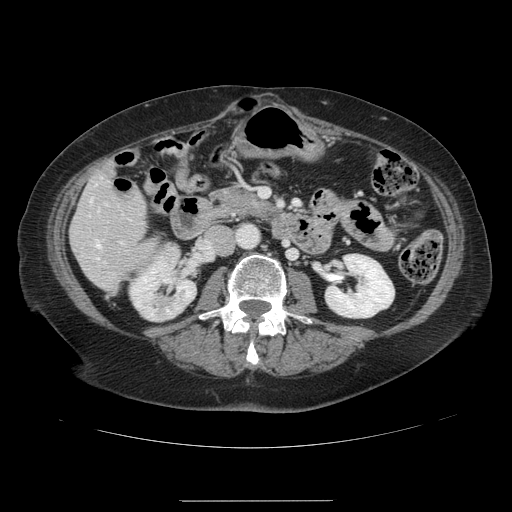
CT image
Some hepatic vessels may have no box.
5 hepatic vessel regions are located at rect(120, 241, 123, 242); rect(107, 180, 110, 182); rect(96, 241, 99, 246); rect(105, 202, 106, 204); rect(90, 199, 91, 201).